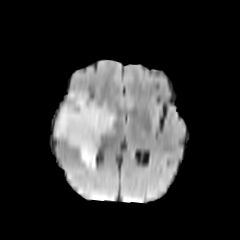
FLAIR MR.
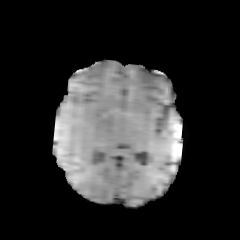
T1-weighted MR.
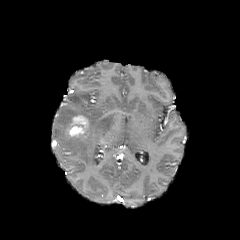
Post-contrast T1-weighted magnetic resonance of the same slice.
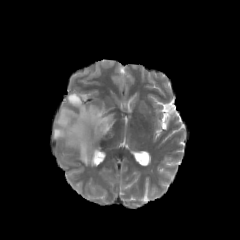
Same slice, T2-weighted MR image.
240x240
The edema is bounded by (54, 92, 114, 169). The enhancing tumor is located at (65, 115, 90, 141).